Slice index 122, CT slice, 512x512

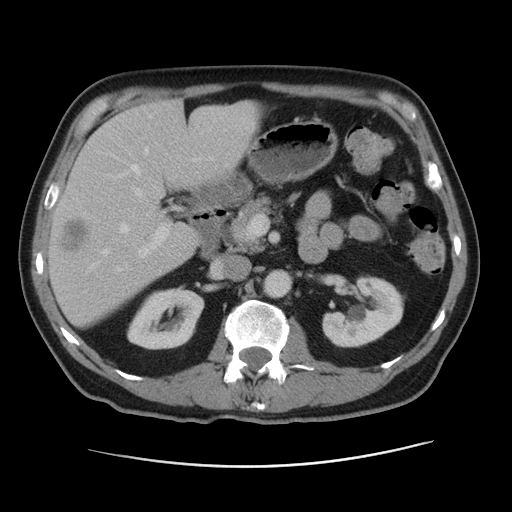
Kidney = box(129, 285, 202, 348); box(322, 276, 403, 347).
Liver = box(48, 102, 260, 323).
Hepatic lesion = box(62, 221, 88, 251).